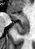 MR. Hippocampus. Anterior hippocampus = (left=8, top=12, right=27, bottom=20).
Posterior hippocampus = (left=14, top=21, right=27, bottom=34).